Head | 240x240
FLAIR magnetic resonance.
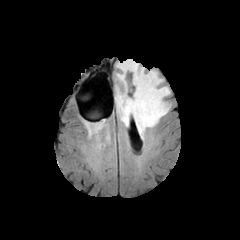
T1-weighted MR.
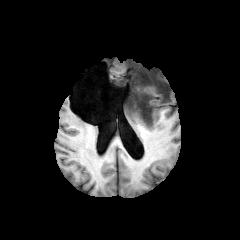
Post-contrast T1-weighted magnetic resonance.
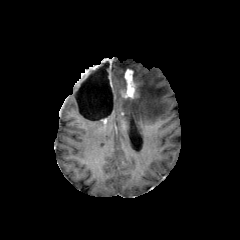
T2-weighted MR.
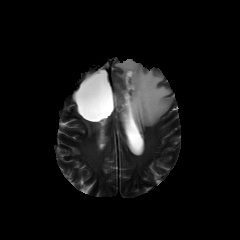
The enhancing tumor appears at bbox(121, 69, 137, 98). 2 non-enhancing tumor core regions appear at bbox(133, 74, 140, 97); bbox(116, 92, 136, 105). 2 edema regions are bounded by bbox(116, 60, 170, 140); bbox(99, 135, 108, 145).